CT scan slice | Slice 526/707

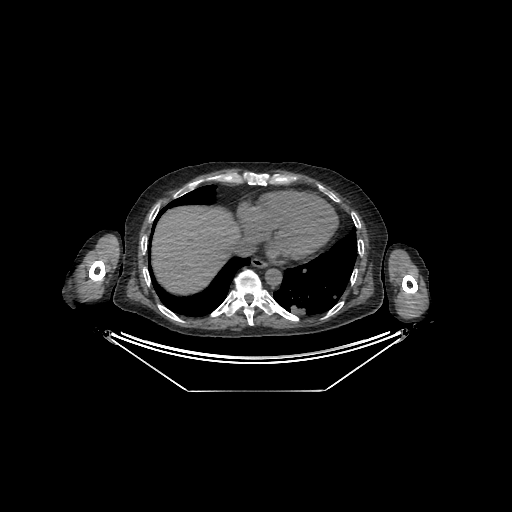 The liver is located at region(152, 205, 240, 294).